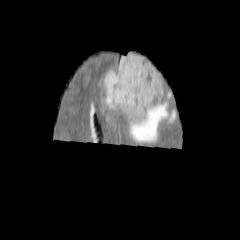
FLAIR MR.
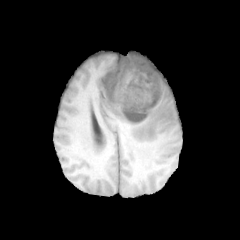
T1-weighted MR image.
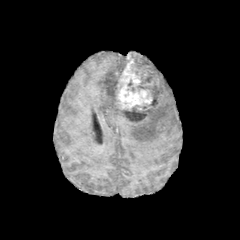
Same slice, post-contrast T1-weighted MRI.
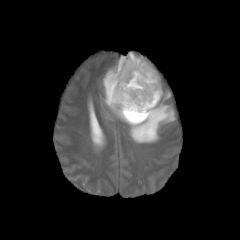
T2-weighted MR.
Head
Annotated regions:
- enhancing tumor: x1=115, y1=53, x2=152, y2=110
- edema: x1=102, y1=55, x2=127, y2=82; x1=103, y1=82, x2=175, y2=143
- non-enhancing tumor core: x1=124, y1=53, x2=161, y2=121; x1=104, y1=72, x2=120, y2=101